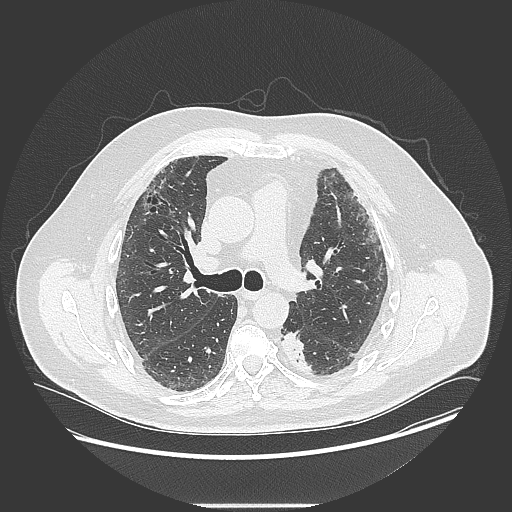 512x512 | CT image
Findings:
* lung tumor: <box>281,327,313,374</box>